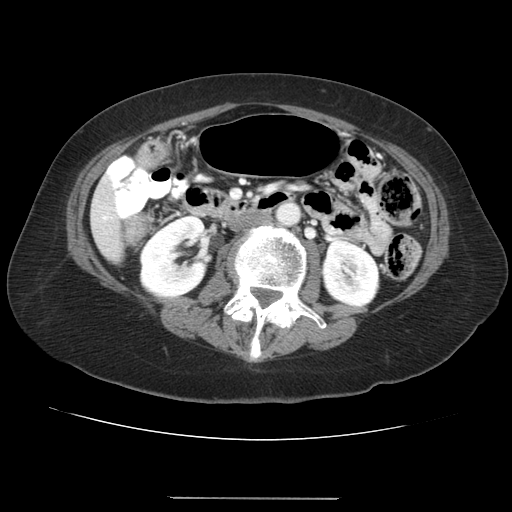

CT slice
colon_tumor:
  - {"x1": 124, "y1": 214, "x2": 147, "y2": 243}
  - {"x1": 134, "y1": 139, "x2": 168, "y2": 169}